Slice 22 of 37. MR image.
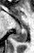
<segmentation>
  <posterior_hippocampus>15,24,26,42</posterior_hippocampus>
</segmentation>